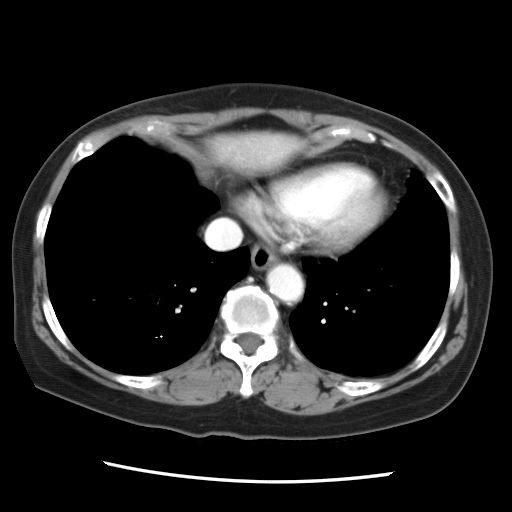
Liver; CT; Image size 512x512

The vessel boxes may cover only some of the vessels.
The hepatic vessel lies within bbox=[206, 219, 240, 248].